Brain; 240x240
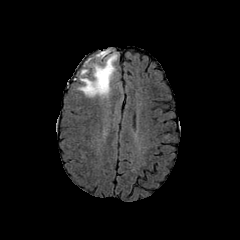
FLAIR MR.
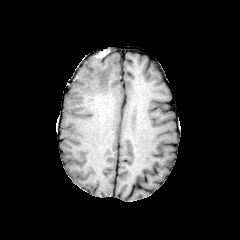
T1-weighted magnetic resonance of the same slice.
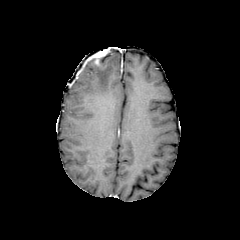
Post-contrast T1-weighted MRI.
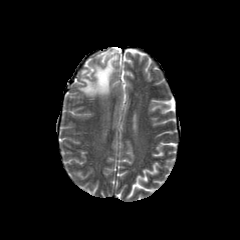
Same slice, T2-weighted MR image.
<segmentation>
  <non-enhancing_tumor_core>(86,58,97,72), (98,56,106,65)</non-enhancing_tumor_core>
  <enhancing_tumor>(86,49,109,63)</enhancing_tumor>
  <edema>(77,47,118,97)</edema>
</segmentation>